CT scan slice; Slice 122 of 164; Abdomen 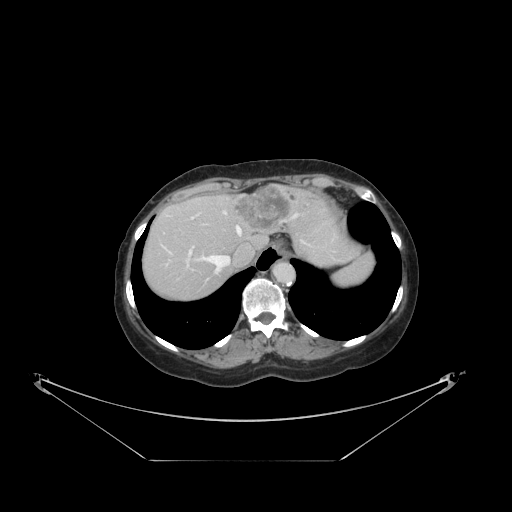
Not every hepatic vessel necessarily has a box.
- liver tumor: 231:186:293:233
- hepatic vessel: 199:255:230:271, 235:259:237:262, 192:215:196:218, 166:263:167:265, 222:211:226:214, 251:252:252:253, 162:245:171:253, 242:244:250:249, 235:225:241:235, 185:247:193:263